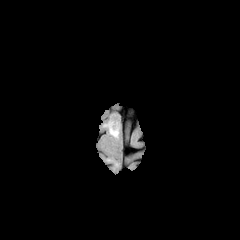
FLAIR MRI.
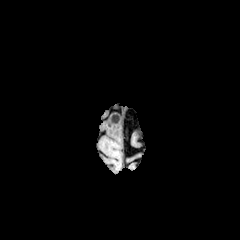
Same slice, T1-weighted MRI.
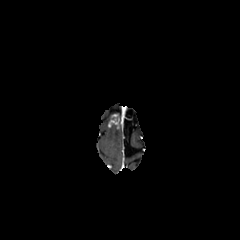
Same slice, post-contrast T1-weighted MR.
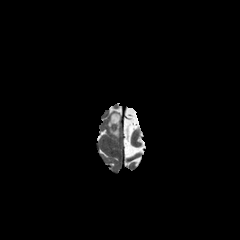
Same slice, T2-weighted magnetic resonance.
240x240 px. Brain.
* edema: x1=108 y1=127 x2=119 y2=139
* enhancing tumor: x1=108 y1=113 x2=120 y2=127